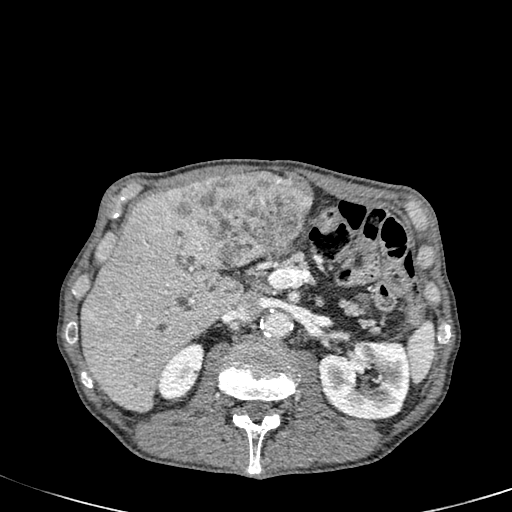
CT image
liver: 81, 184, 242, 411 | kidney: 158, 345, 202, 398; 320, 343, 409, 418 | focal liver lesion: 178, 173, 312, 272